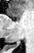 Hippocampus, Magnetic resonance
The posterior hippocampus lies within region(7, 43, 16, 47).